FLAIR MR.
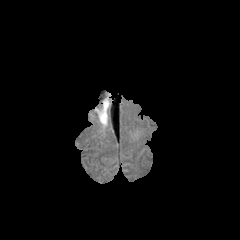
T1-weighted MRI.
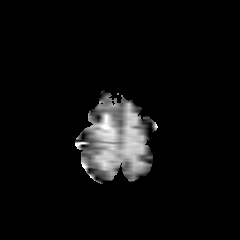
Post-contrast T1-weighted MR image.
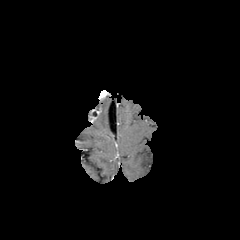
T2-weighted MR image.
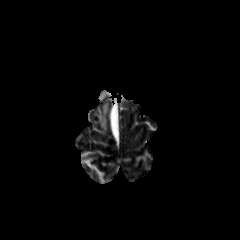
Head. Image size 240x240.
The edema lies within 90,97,109,129.